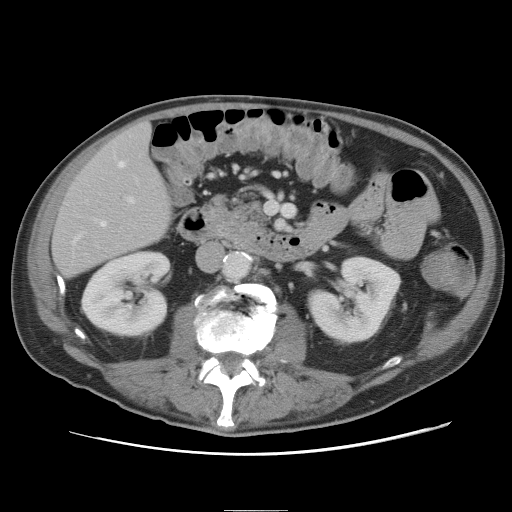 Abdomen. CT slice. Image size 512x512.
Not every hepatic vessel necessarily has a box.
Annotated regions:
* hepatic vessel: [x1=144, y1=123, x2=149, y2=127], [x1=102, y1=222, x2=105, y2=226], [x1=72, y1=238, x2=78, y2=243], [x1=120, y1=163, x2=124, y2=167], [x1=128, y1=197, x2=134, y2=202]